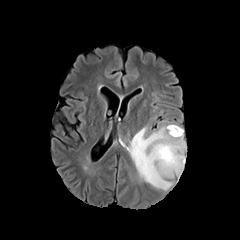
FLAIR MR.
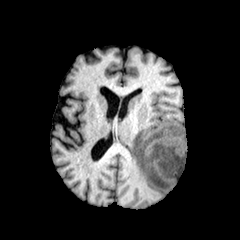
T1-weighted MR of the same slice.
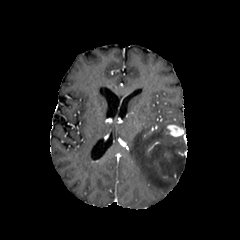
Post-contrast T1-weighted magnetic resonance of the same slice.
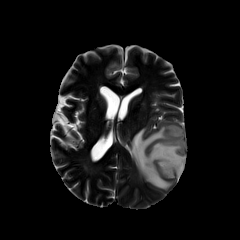
T2-weighted MR image of the same slice.
Brain
{
  "edema": [
    "128,120,185,189"
  ],
  "enhancing_tumor": [
    "167,124,184,136"
  ]
}